Slice 123 of 155 | Head
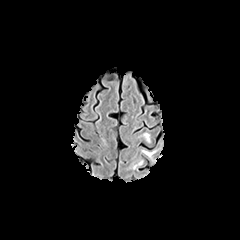
FLAIR MRI.
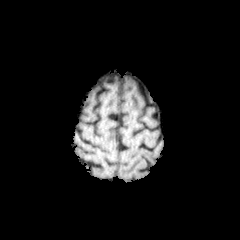
T1-weighted MR image of the same slice.
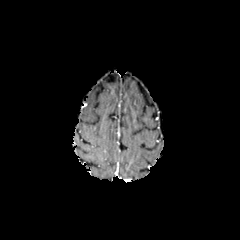
Same slice, post-contrast T1-weighted MR.
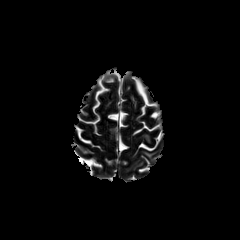
T2-weighted magnetic resonance.
<segmentation>
  <edema>(142, 150, 156, 158)</edema>
</segmentation>